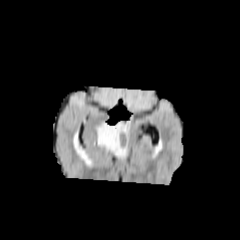
FLAIR MR.
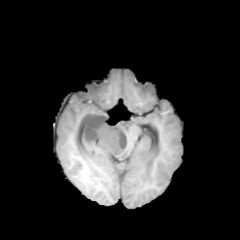
T1-weighted MR of the same slice.
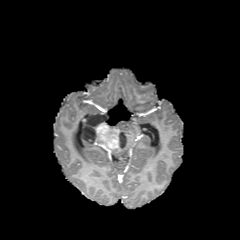
Post-contrast T1-weighted MR image.
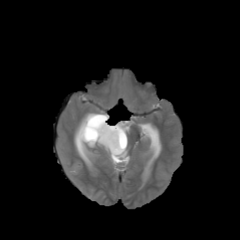
T2-weighted magnetic resonance of the same slice.
<segmentation>
  <edema>bbox=[112, 147, 128, 158]; bbox=[77, 127, 82, 145]; bbox=[115, 121, 130, 141]</edema>
  <enhancing_tumor>bbox=[93, 121, 120, 152]</enhancing_tumor>
  <non-enhancing_tumor_core>bbox=[80, 113, 108, 149]; bbox=[111, 130, 129, 153]</non-enhancing_tumor_core>
</segmentation>